CT slice. 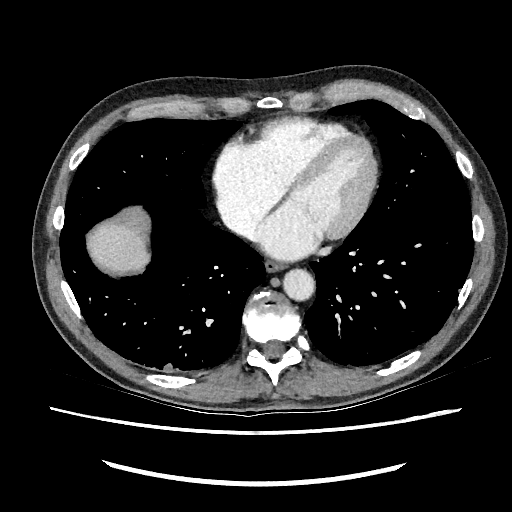
Liver: bounding box <bbox>88, 220, 148, 270</bbox>.